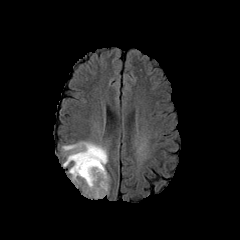
FLAIR MR image.
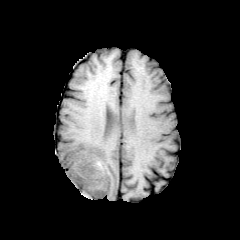
Same slice, T1-weighted MRI.
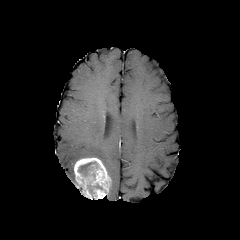
Same slice, post-contrast T1-weighted MRI.
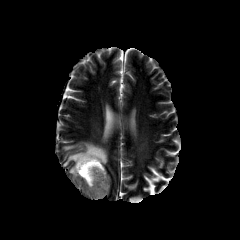
T2-weighted MRI.
Brain, 240x240
Non-enhancing tumor core at 78,162,97,174.
Enhancing tumor at 73,157,110,199.
Edema at 62,141,108,181.